FLAIR MR.
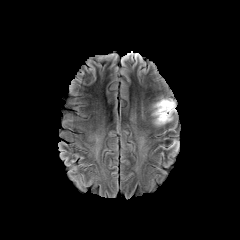
T1-weighted MRI.
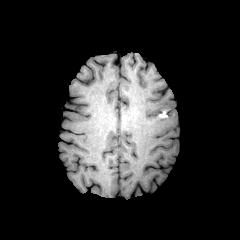
Post-contrast T1-weighted MR.
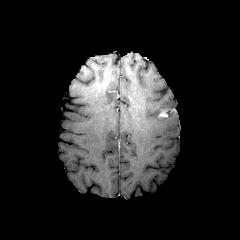
T2-weighted MRI.
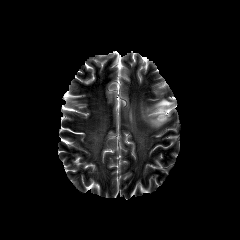
Image size 240x240
edema: 148 98 175 127